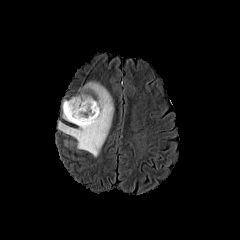
FLAIR MR.
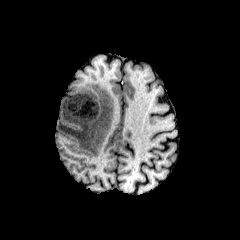
Same slice, T1-weighted MRI.
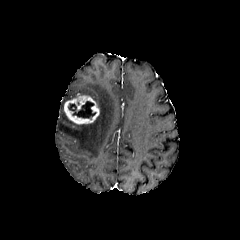
Post-contrast T1-weighted magnetic resonance.
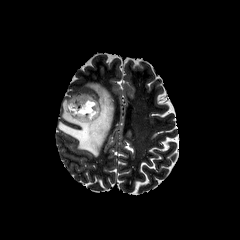
T2-weighted MRI.
240x240 | Head
Segmented structures:
- non-enhancing tumor core: x1=68 y1=103 x2=76 y2=111, x1=71 y1=101 x2=95 y2=118
- enhancing tumor: x1=64 y1=94 x2=99 y2=124
- edema: x1=58 y1=82 x2=114 y2=156